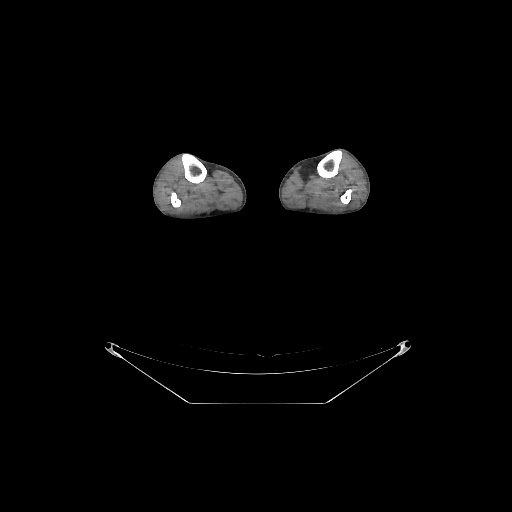
CT scan slice, 512x512

4 bone regions appear at [171,192,180,207], [340,189,351,203], [317,150,341,178], [182,154,206,183].